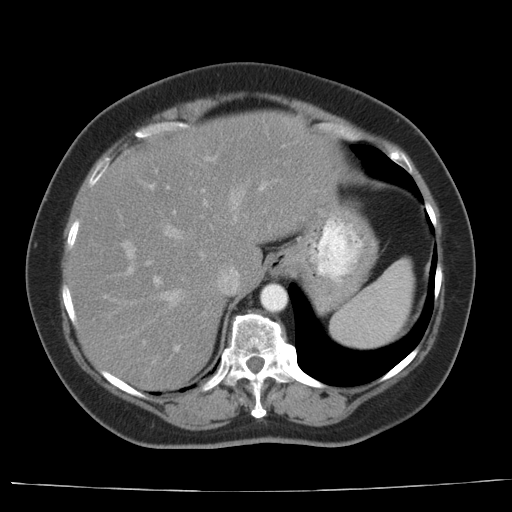

CT image; Abdomen
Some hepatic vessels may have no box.
8 hepatic vessel regions are located at <box>164,227,177,236</box>, <box>174,346,177,350</box>, <box>166,292,178,305</box>, <box>123,242,132,256</box>, <box>208,158,211,159</box>, <box>147,262,149,263</box>, <box>154,277,159,284</box>, <box>127,268,131,273</box>.